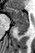
Magnetic resonance; Hippocampus

Posterior hippocampus: (left=15, top=24, right=28, bottom=36).
Anterior hippocampus: (left=7, top=8, right=28, bottom=23).